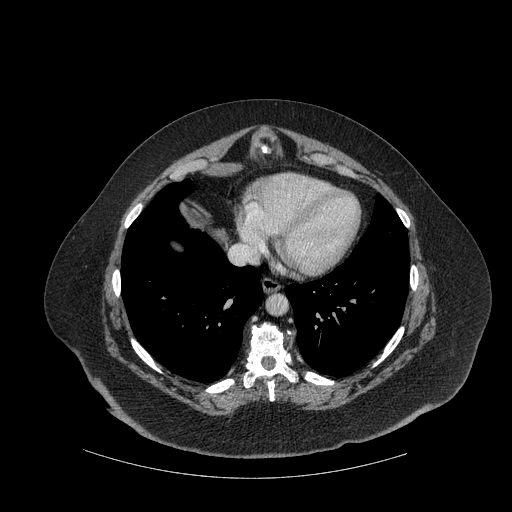 512x512 | CT scan slice
lung: [x1=286, y1=194, x2=409, y2=375], [x1=121, y1=179, x2=262, y2=381] | bone: [x1=397, y1=209, x2=409, y2=226], [x1=131, y1=339, x2=160, y2=372], [x1=268, y1=380, x2=274, y2=400], [x1=125, y1=204, x2=141, y2=227], [x1=206, y1=379, x2=233, y2=392], [x1=373, y1=327, x2=403, y2=366], [x1=244, y1=323, x2=296, y2=387], [x1=410, y1=266, x2=418, y2=290], [x1=112, y1=270, x2=120, y2=296], [x1=305, y1=372, x2=333, y2=385]